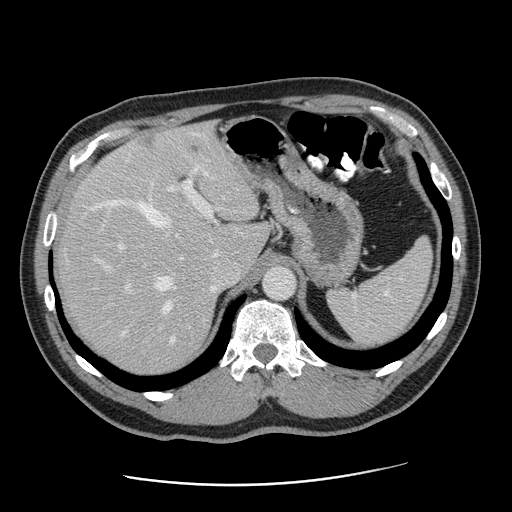

CT image; Image size 512x512; Liver
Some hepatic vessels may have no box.
Principal 15 of 18 hepatic vessel regions: region(136, 200, 164, 225); region(165, 215, 169, 221); region(193, 164, 201, 173); region(204, 171, 206, 173); region(245, 255, 246, 259); region(163, 303, 170, 312); region(170, 178, 217, 223); region(231, 251, 237, 254); region(120, 244, 124, 248); region(202, 244, 240, 283); region(127, 282, 130, 290); region(181, 256, 183, 258); region(156, 276, 174, 289); region(98, 201, 120, 205); region(171, 337, 174, 342).
Liver tumor: region(188, 143, 202, 155); region(137, 135, 157, 149).